Heart. MRI slice.

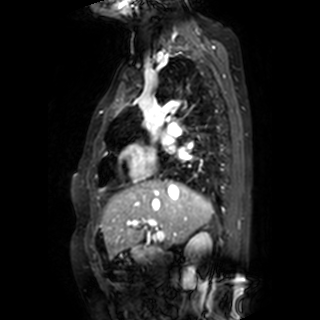

Left atrium: bounding box left=179, top=148, right=188, bottom=158; left=161, top=137, right=173, bottom=146.